Abdomen | Slice index 54 | Field of view 402 mm wide, 2.50 mm slice spacing | CT scan slice

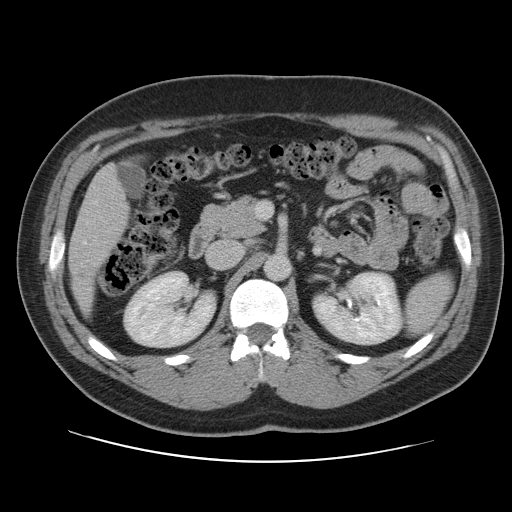

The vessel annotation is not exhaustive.
Hepatic vessel: 83,241,86,243; 79,296,87,310; 87,288,91,290; 73,277,80,290; 85,202,86,203; 94,201,96,203; 78,217,81,219; 108,166,114,170.